CT slice 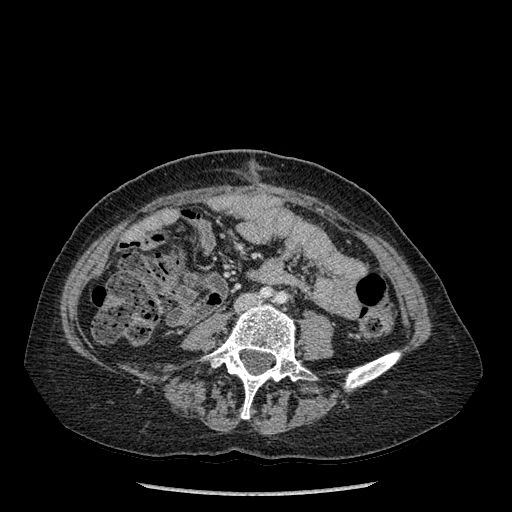

Bone = 345 351 400 389, 205 303 308 419.